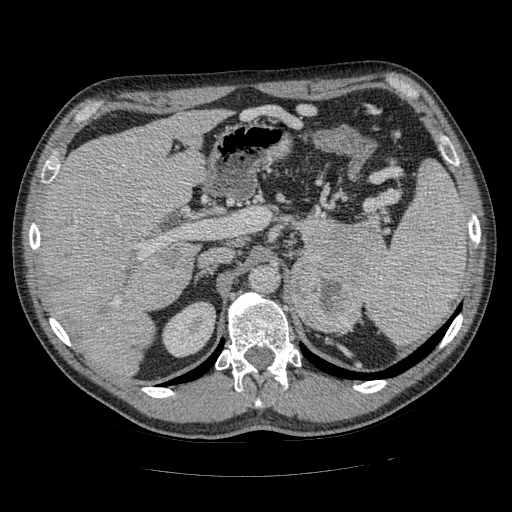

Computed tomography
Pancreas: bounding box x1=302 y1=219 x2=381 y2=287.
Pancreatic tumor: bounding box x1=291 y1=254 x2=361 y2=332.